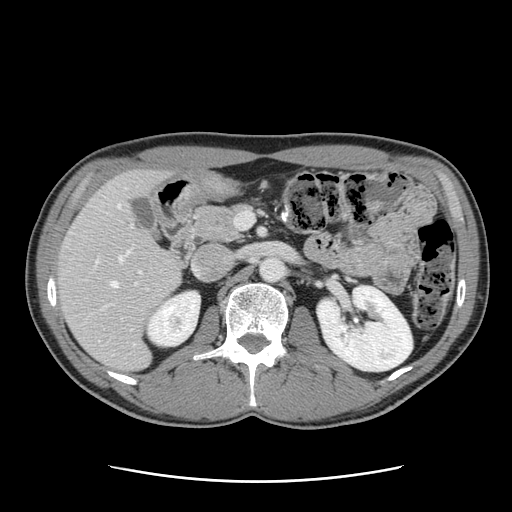
512x512; CT slice; Liver
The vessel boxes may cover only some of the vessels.
Hepatic vessel at left=118, top=249, right=130, bottom=261; left=135, top=282, right=136, bottom=284; left=138, top=271, right=140, bottom=272; left=110, top=282, right=117, bottom=286; left=100, top=307, right=103, bottom=310; left=95, top=256, right=98, bottom=265; left=117, top=204, right=119, bottom=207; left=130, top=225, right=132, bottom=226.